CT scan slice | Slice 240/401 | Image size 512x512 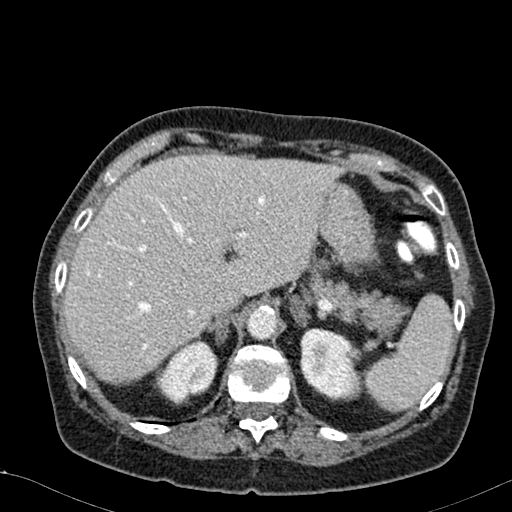
{
  "liver": [
    "rect(65, 154, 341, 381)"
  ],
  "kidney": [
    "rect(301, 329, 359, 397)",
    "rect(158, 341, 216, 401)"
  ]
}